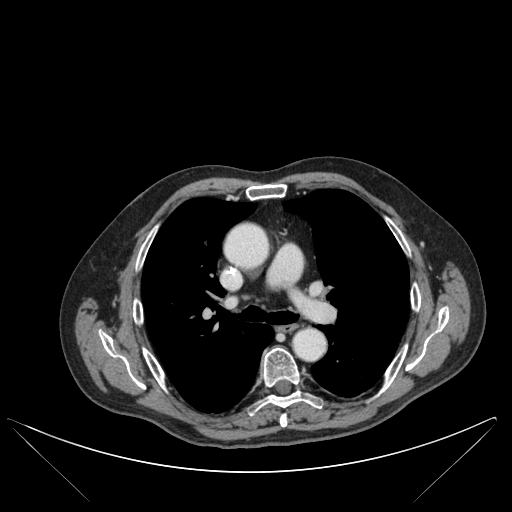

Computed tomography, Chest, Image size 512x512

Bone = region(246, 184, 286, 199); region(143, 348, 165, 389); region(411, 283, 420, 310); region(380, 345, 407, 392); region(256, 390, 320, 409); region(280, 414, 286, 426); region(136, 229, 155, 267); region(263, 348, 299, 386); region(387, 218, 407, 249); region(133, 299, 142, 323); region(406, 307, 448, 370); region(100, 332, 145, 388).
Lung = region(142, 198, 297, 412); region(283, 189, 409, 396).